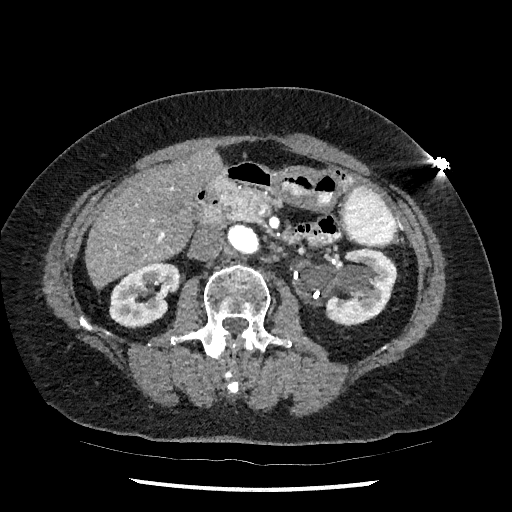
CT scan slice

Liver — x1=86, y1=150, x2=222, y2=289.
Kidney — x1=327, y1=249, x2=396, y2=324; x1=110, y1=263, x2=179, y2=326; x1=331, y1=255, x2=341, y2=268.